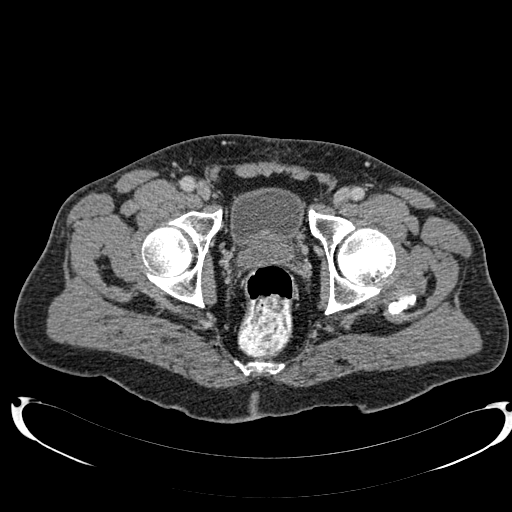
Pelvis, CT scan slice
urinary_bladder:
  - rect(230, 187, 304, 251)